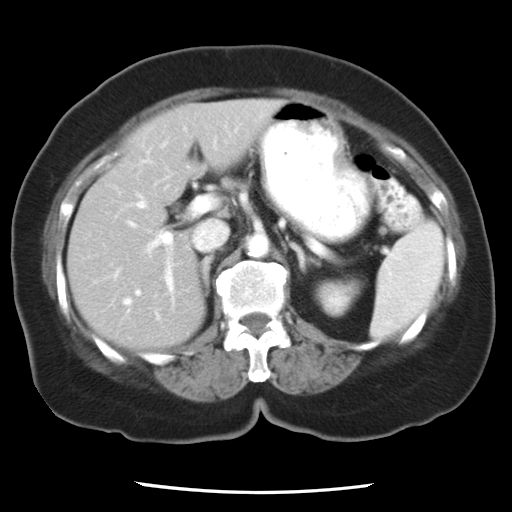 CT slice
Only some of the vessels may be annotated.
7 hepatic vessel regions are bounded by (148,233,171,249), (130,223,133,226), (138,202,144,207), (193,197,213,213), (136,291,139,294), (124,299,130,304), (165,267,172,289).